CT; Slice 78/105; Field of view 399 mm wide, 2.50 mm slice spacing

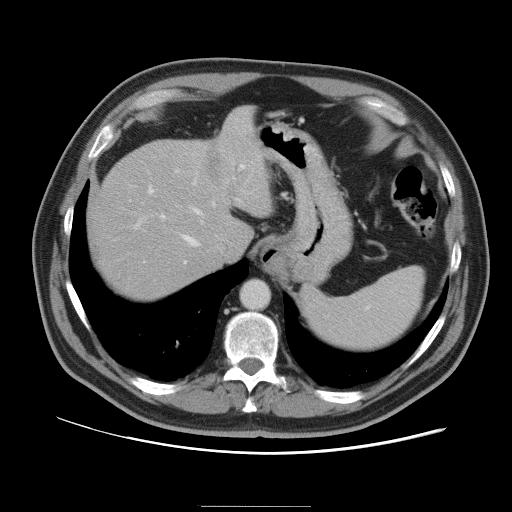

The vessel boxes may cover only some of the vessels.
• liver tumor: box(209, 158, 219, 177)
• hepatic vessel (principal 15 of 16): box(239, 165, 244, 169); box(232, 177, 234, 179); box(189, 206, 202, 214); box(201, 220, 203, 223); box(175, 170, 179, 172); box(148, 184, 153, 193); box(182, 235, 198, 246); box(193, 172, 197, 184); box(213, 201, 215, 205); box(241, 190, 253, 193); box(134, 218, 144, 228); box(161, 214, 164, 219); box(246, 179, 248, 182); box(231, 162, 232, 164); box(225, 178, 228, 183)